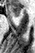 Magnetic resonance | Image size 35x53
The anterior hippocampus is located at x1=9, y1=6, x2=21, y2=17.